FLAIR MR image.
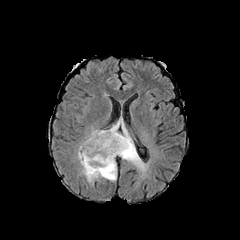
T1-weighted MR image.
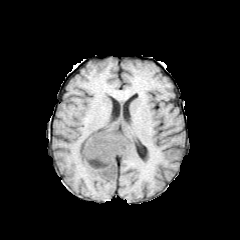
Post-contrast T1-weighted MR.
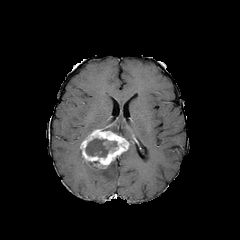
T2-weighted MR.
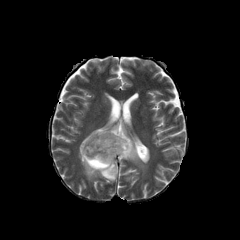
{"non-enhancing_tumor_core": ["86, 139, 108, 156"], "edema": ["104, 116, 146, 171", "78, 146, 117, 185"], "enhancing_tumor": ["80, 129, 131, 168"]}